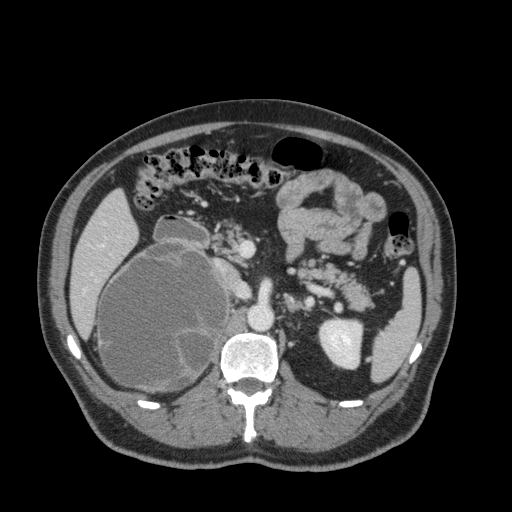 CT scan slice
The kidney is at [x1=320, y1=319, x2=361, y2=368]. The liver lies within [x1=71, y1=190, x2=136, y2=337].